CT image | Slice index 54

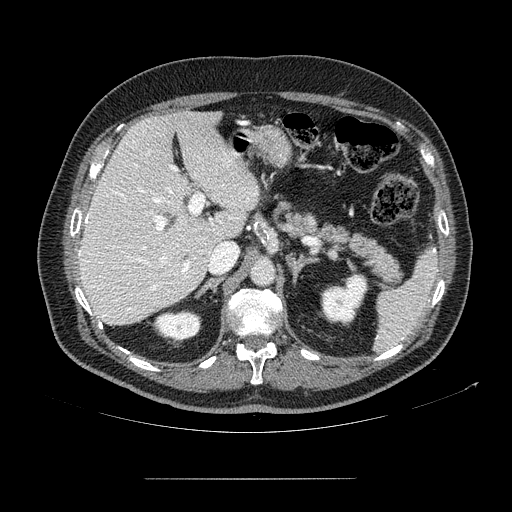
* pancreas: rect(276, 201, 403, 284)